CT slice; Slice index 80
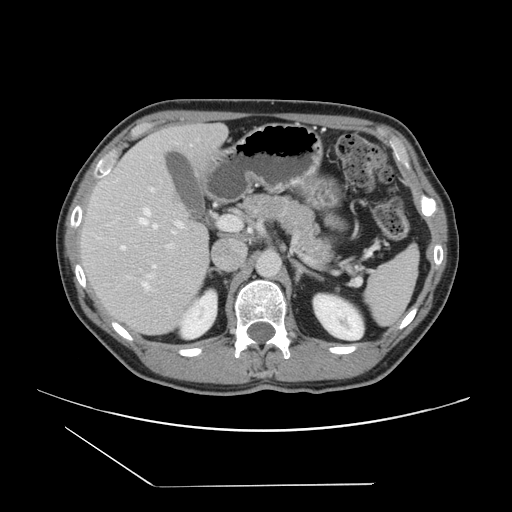
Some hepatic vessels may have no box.
6 hepatic vessel regions appear at {"x1": 143, "y1": 275, "x2": 151, "y2": 281}, {"x1": 115, "y1": 180, "x2": 117, "y2": 181}, {"x1": 144, "y1": 215, "x2": 148, "y2": 220}, {"x1": 126, "y1": 275, "x2": 129, "y2": 277}, {"x1": 95, "y1": 236, "x2": 100, "y2": 238}, {"x1": 197, "y1": 138, "x2": 198, "y2": 140}.